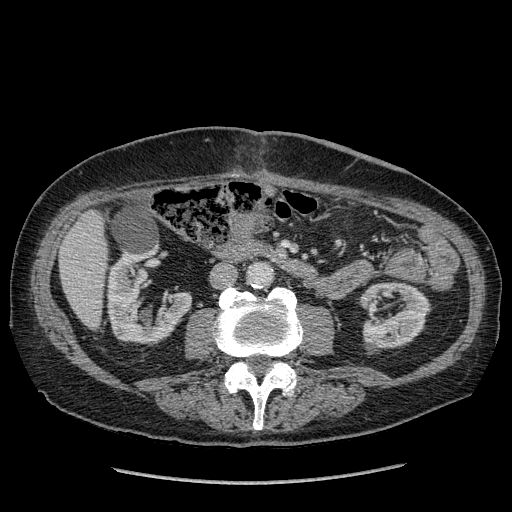

CT slice
{"kidney": ["x1=108, y1=254, x2=191, y2=342", "x1=361, y1=283, x2=430, y2=347", "x1=139, y1=269, x2=146, y2=279"], "liver": ["x1=59, y1=209, x2=107, y2=330"]}